Computed tomography. Slice 327/391. 512x512. 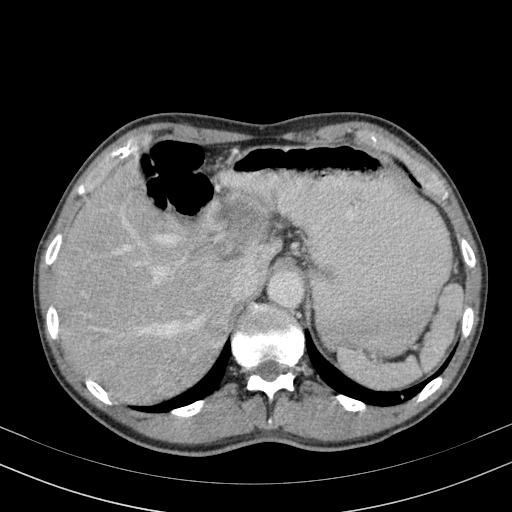

The liver lies within 53:159:281:405. The focal liver lesion appears at 218:201:257:220.